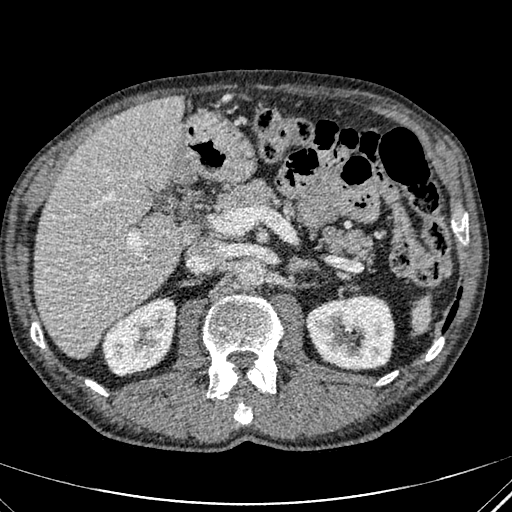 512x512 px | CT slice
{
  "liver": [
    "35 96 196 358"
  ],
  "kidney": [
    "307 297 393 368",
    "103 299 175 374"
  ]
}